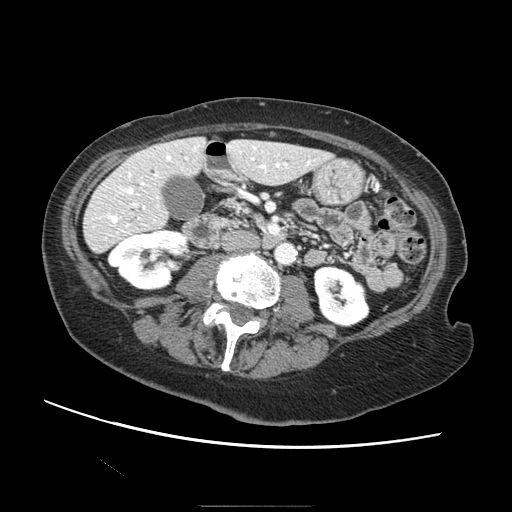

512x512. CT scan slice.

• pancreas: region(222, 198, 250, 218)